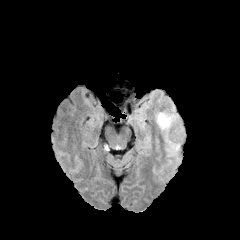
FLAIR magnetic resonance.
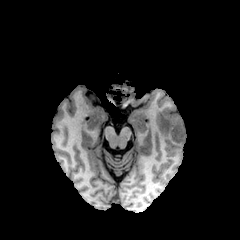
Same slice, T1-weighted MR image.
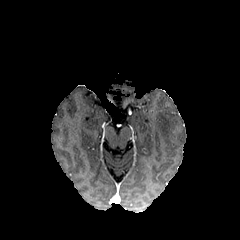
Post-contrast T1-weighted MR.
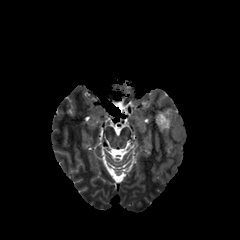
T2-weighted MR image of the same slice.
Head
<segmentation>
  <edema><bbox>155, 112, 171, 130</bbox></edema>
</segmentation>